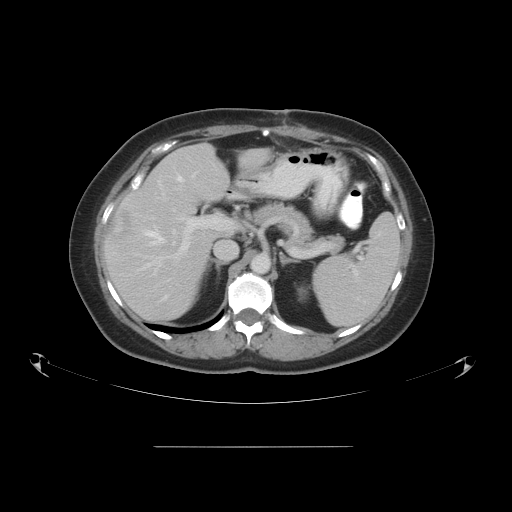 CT image, Abdomen
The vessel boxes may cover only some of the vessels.
Segmented structures:
* hepatic vessel: left=173, top=241, right=174, bottom=244; left=192, top=171, right=197, bottom=177; left=137, top=256, right=166, bottom=274; left=188, top=157, right=190, bottom=159; left=173, top=229, right=176, bottom=234; left=167, top=215, right=231, bottom=259; left=163, top=296, right=167, bottom=299; left=158, top=180, right=165, bottom=200; left=176, top=175, right=183, bottom=181; left=149, top=216, right=154, bottom=219; left=113, top=252, right=115, bottom=253; left=173, top=208, right=175, bottom=210; left=142, top=226, right=164, bottom=244
* liver tumor: left=118, top=208, right=134, bottom=233